Slice index 52, Abdomen, CT
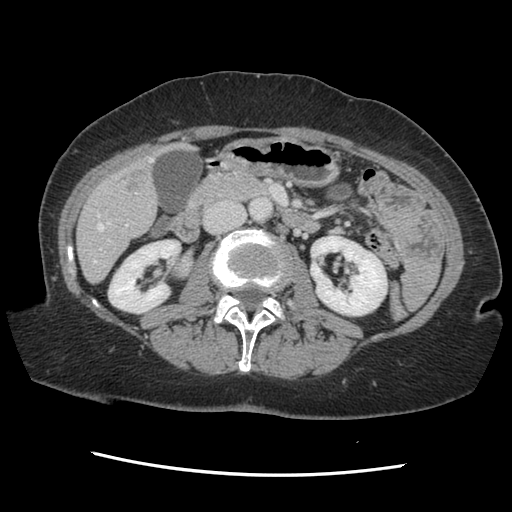 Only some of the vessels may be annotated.
hepatic vessel: box=[98, 223, 103, 229]; box=[94, 259, 95, 263]; box=[97, 214, 98, 216]; box=[149, 158, 152, 160]; box=[107, 222, 109, 223]; box=[126, 224, 127, 225] | liver tumor: box=[122, 161, 150, 193]